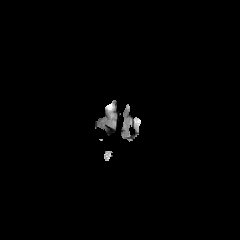
FLAIR magnetic resonance.
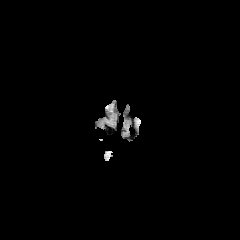
Same slice, T1-weighted MR.
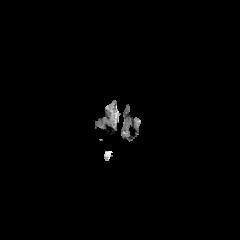
Same slice, post-contrast T1-weighted magnetic resonance.
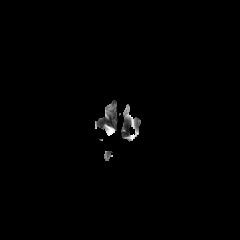
T2-weighted MR image.
Head, 240x240
Edema = region(106, 104, 113, 117).